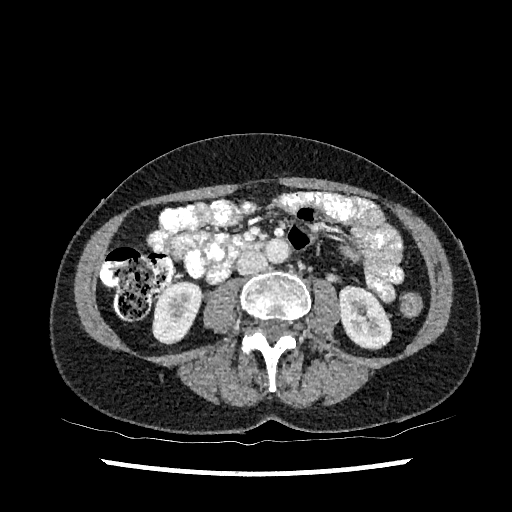

Image size 512x512 | Computed tomography
<segmentation>
  <kidney>box(340, 287, 390, 347); box(153, 283, 200, 342)</kidney>
</segmentation>